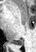
36x52. MR image. Hippocampus. posterior hippocampus: {"x1": 12, "y1": 39, "x2": 24, "y2": 45}